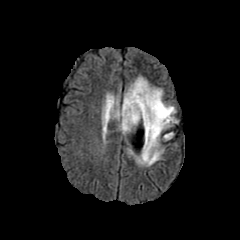
FLAIR MRI.
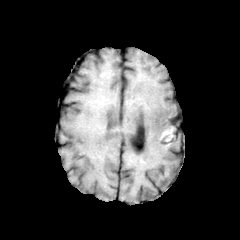
T1-weighted magnetic resonance.
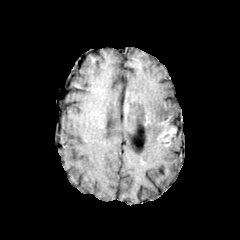
Post-contrast T1-weighted magnetic resonance.
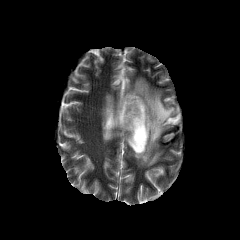
T2-weighted MR image of the same slice.
<segmentation>
  <non-enhancing_tumor_core>[x1=122, y1=93, x2=145, y2=120], [x1=152, y1=118, x2=168, y2=133], [x1=158, y1=132, x2=173, y2=140], [x1=142, y1=108, x2=152, y2=130]</non-enhancing_tumor_core>
  <edema>[x1=103, y1=78, x2=177, y2=166]</edema>
</segmentation>